Head. 240x240 px.
FLAIR MR image.
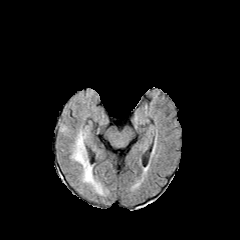
T1-weighted magnetic resonance.
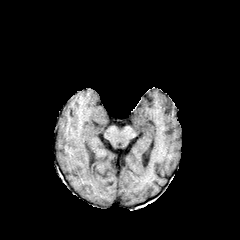
Post-contrast T1-weighted magnetic resonance.
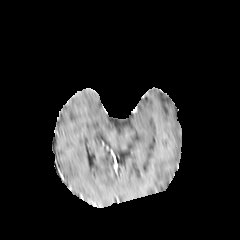
T2-weighted MR.
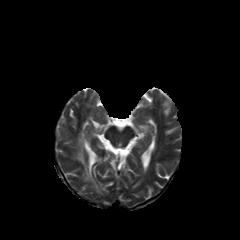
Edema: bounding box [72,130,107,194].